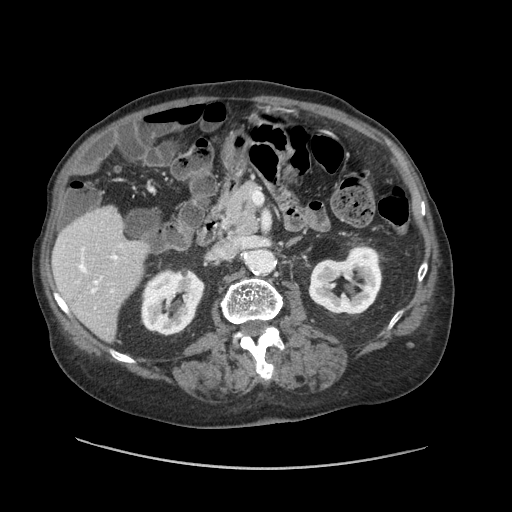 CT image

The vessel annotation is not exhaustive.
Hepatic vessel: 239, 237, 250, 246; 220, 251, 223, 254.